Field of view 240 mm wide, 1.00 mm slice spacing | Head | Slice index 48
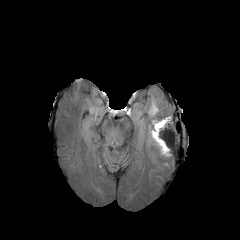
FLAIR MR.
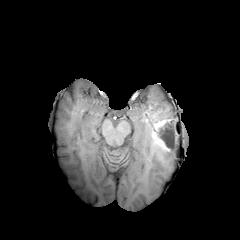
T1-weighted MR image.
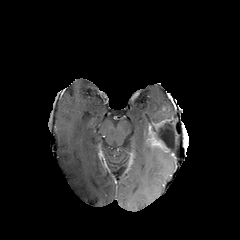
Post-contrast T1-weighted MR image.
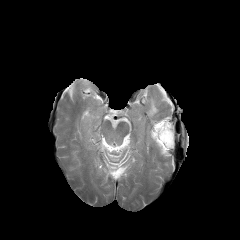
T2-weighted magnetic resonance.
edema:
  - (left=135, top=118, right=143, bottom=134)
  - (left=156, top=146, right=170, bottom=157)
  - (left=146, top=99, right=172, bottom=135)
  - (left=147, top=128, right=155, bottom=145)
  - (left=100, top=136, right=115, bottom=157)
non-enhancing_tumor_core:
  - (left=153, top=127, right=172, bottom=147)
enhancing_tumor:
  - (left=154, top=136, right=167, bottom=151)